Field of view 442x442 mm, CT scan slice
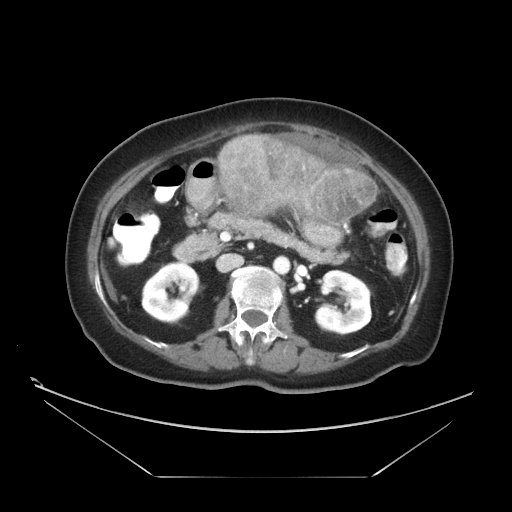
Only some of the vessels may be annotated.
The liver tumor is at x1=219, y1=137, x2=376, y2=224.